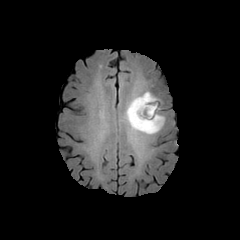
FLAIR magnetic resonance.
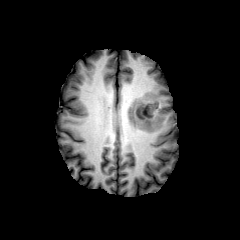
Same slice, T1-weighted magnetic resonance.
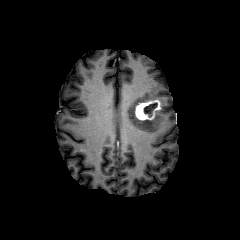
Post-contrast T1-weighted MRI.
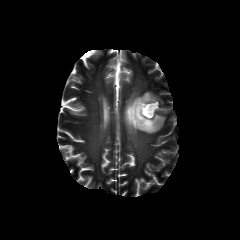
Same slice, T2-weighted MRI.
Image size 240x240
{"edema": ["126 91 164 134"], "non-enhancing_tumor_core": ["144 103 157 114"], "enhancing_tumor": ["135 99 161 120"]}